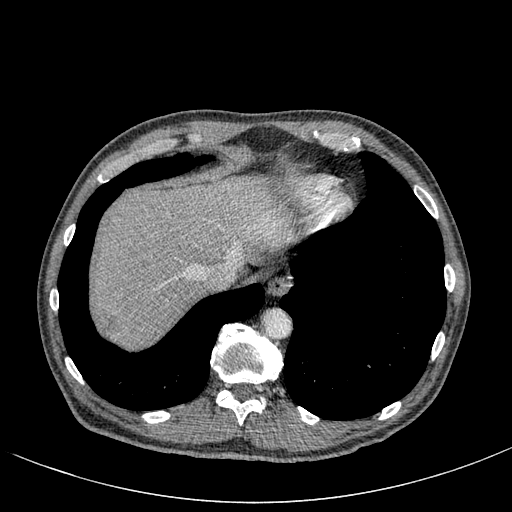

Abdomen, CT
hepatic_lesion:
  - (left=99, top=314, right=118, bottom=334)
liver:
  - (left=92, top=179, right=294, bottom=345)